Field of view 240 mm wide, 1.00 mm slice spacing | 240x240 px
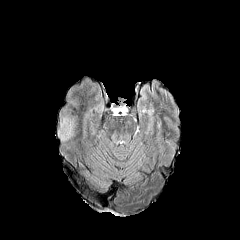
FLAIR MR image.
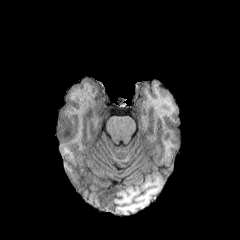
T1-weighted MRI.
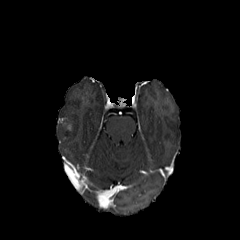
Post-contrast T1-weighted magnetic resonance.
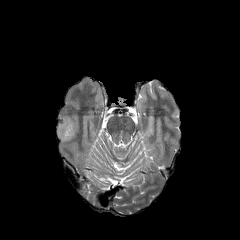
T2-weighted MRI.
<segmentation>
  <enhancing_tumor>bbox(64, 121, 72, 130)</enhancing_tumor>
  <non-enhancing_tumor_core>bbox(57, 118, 73, 138)</non-enhancing_tumor_core>
</segmentation>